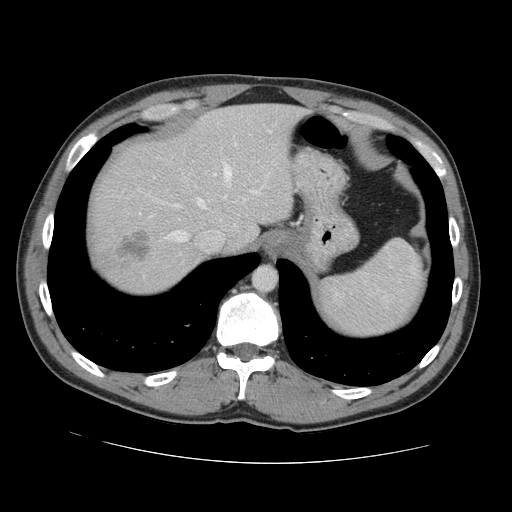

CT image | 512x512 px
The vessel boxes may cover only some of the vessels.
<segmentation partial="true">
  <liver_tumor>(left=115, top=232, right=149, bottom=262)</liver_tumor>
  <hepatic_vessel shown="15" total="20">(left=233, top=139, right=236, bottom=145), (left=222, top=195, right=225, bottom=198), (left=197, top=198, right=208, bottom=208), (left=164, top=231, right=187, bottom=241), (left=223, top=165, right=230, bottom=182), (left=252, top=189, right=259, bottom=194), (left=260, top=184, right=266, bottom=188), (left=268, top=130, right=270, bottom=132), (left=145, top=192, right=156, bottom=200), (left=149, top=214, right=152, bottom=216), (left=213, top=173, right=215, bottom=175), (left=241, top=198, right=243, bottom=202), (left=138, top=212, right=140, bottom=214), (left=172, top=204, right=179, bottom=207), (left=233, top=200, right=235, bottom=202)</hepatic_vessel>
</segmentation>